MR, Image size 320x320, Slice 46 of 109, Cardiac
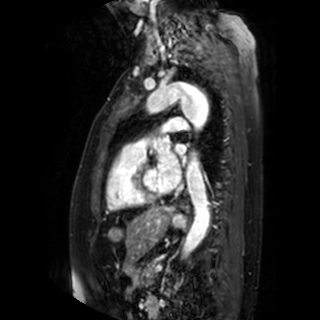

left_atrium:
  - bbox=[159, 150, 181, 189]
  - bbox=[176, 144, 185, 154]